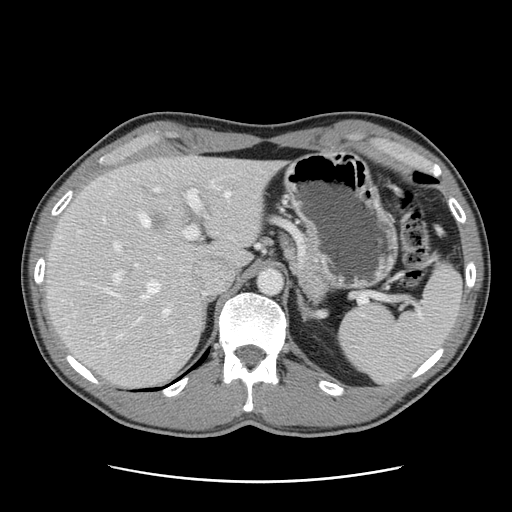
Image size 512x512, CT image
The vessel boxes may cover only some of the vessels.
Liver tumor at region(152, 213, 165, 229).
Principal 15 of 19 hepatic vessel regions at region(137, 317, 140, 320); region(225, 192, 229, 196); region(211, 180, 217, 188); region(105, 288, 116, 295); region(114, 242, 120, 250); region(154, 188, 159, 191); region(139, 214, 149, 226); region(135, 264, 137, 266); region(169, 330, 171, 332); region(142, 280, 158, 297); region(163, 303, 171, 314); region(187, 189, 199, 209); region(184, 226, 197, 238); region(112, 271, 121, 283); region(117, 334, 121, 336).